Brain; Field of view 240 mm wide, 1.00 mm slice spacing; Slice 63/155
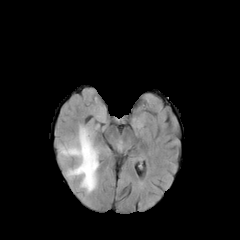
FLAIR MRI.
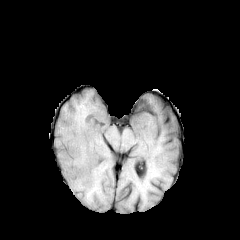
T1-weighted MR.
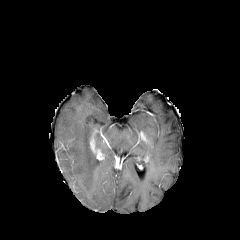
Post-contrast T1-weighted magnetic resonance.
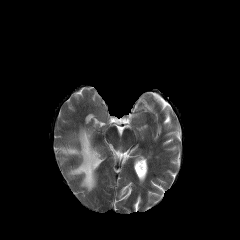
T2-weighted MRI.
edema:
  - l=59, t=126, r=99, b=192